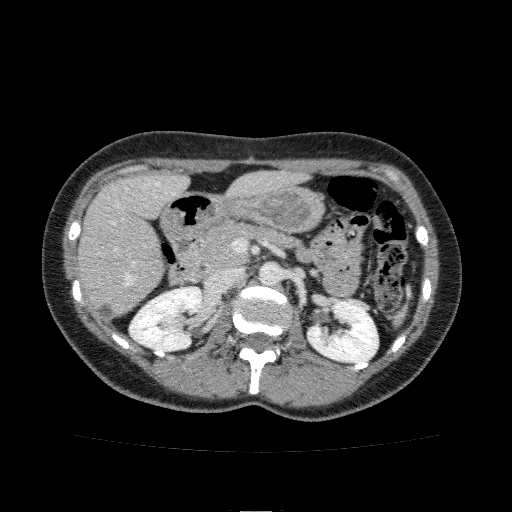

Abdomen, Image size 512x512, CT

<segmentation>
  <kidney>(x1=129, y1=287, x2=201, y2=351), (x1=308, y1=301, x2=378, y2=363)</kidney>
  <liver>(x1=227, y1=171, x2=310, y2=198), (x1=78, y1=172, x2=189, y2=316)</liver>
</segmentation>